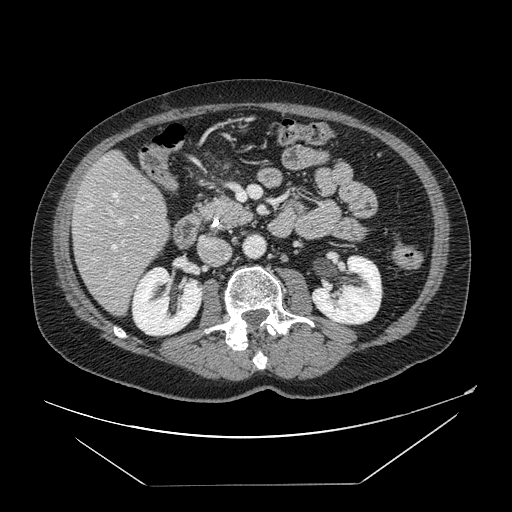

CT slice | Abdomen
{
  "pancreatic_tumor": [
    "227,203,234,211"
  ],
  "pancreas": [
    "196,195,253,231"
  ]
}